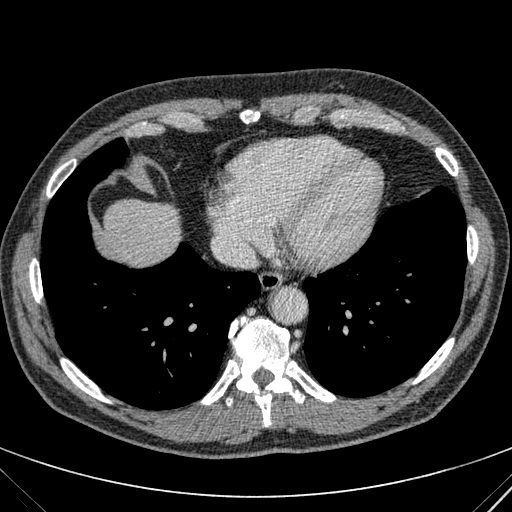 CT image
The liver lies within (left=104, top=200, right=178, bottom=264).